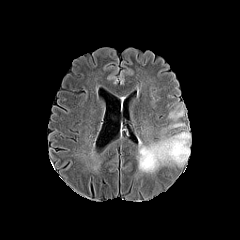
FLAIR magnetic resonance.
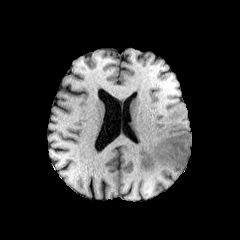
T1-weighted MR.
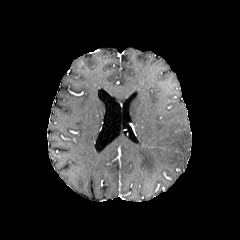
Post-contrast T1-weighted MRI.
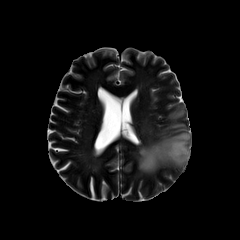
T2-weighted MRI.
240x240 px
Edema: <bbox>139, 132, 190, 171</bbox>.